Slice 19/41. CT slice. Abdomen. 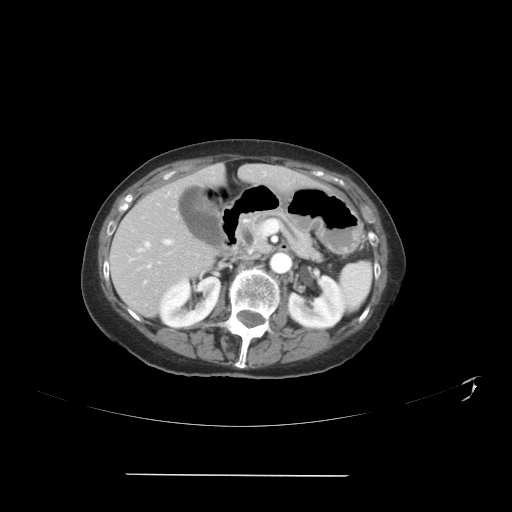 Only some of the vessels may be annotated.
hepatic_vessel:
  - 148:264:150:267
  - 264:172:265:175
  - 130:258:133:260
  - 137:248:142:251
  - 163:239:171:244
  - 157:203:158:204
  - 145:242:149:246
  - 172:208:174:210